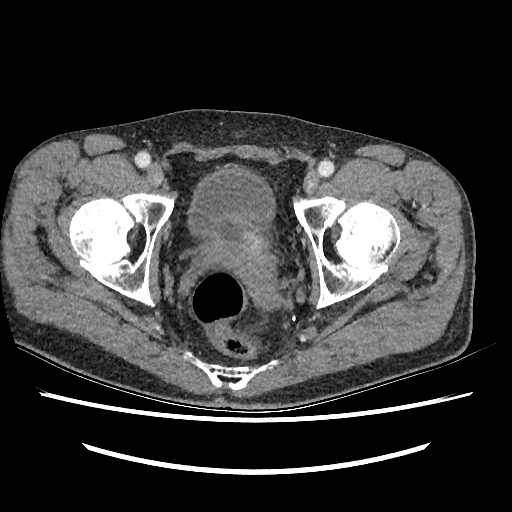

CT slice | Lower abdomen

<segmentation>
  <urinary_bladder>(188, 173, 271, 245)</urinary_bladder>
</segmentation>